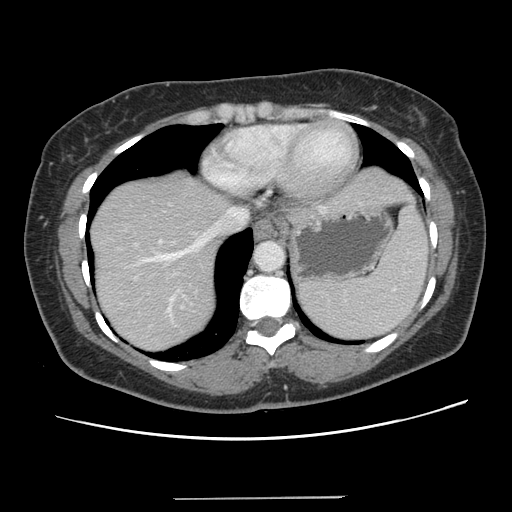
CT scan slice
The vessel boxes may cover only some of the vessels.
Annotated regions:
• hepatic vessel: 159 240 162 243, 138 232 209 263, 217 224 219 226, 167 307 171 318, 169 297 173 303, 228 209 234 213